Computed tomography | Slice 296/547 | 512x512

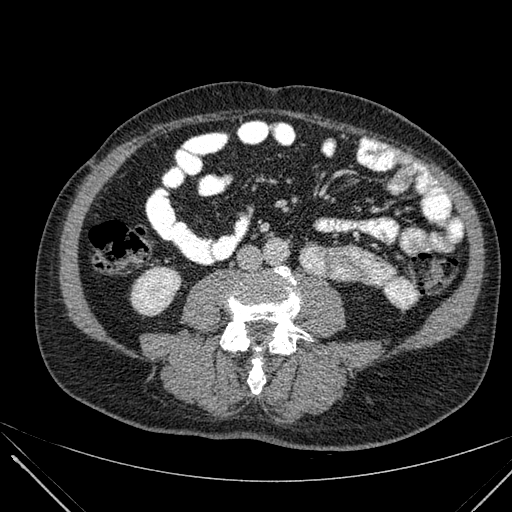 kidney:
  - (left=132, top=267, right=180, bottom=315)